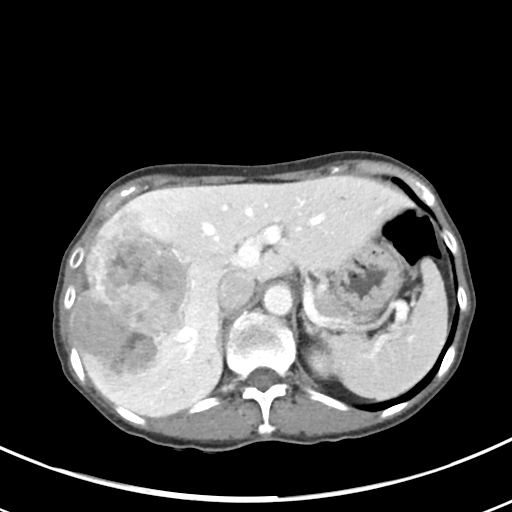 Liver; CT scan slice
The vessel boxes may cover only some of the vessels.
<segmentation>
  <liver_tumor>rect(74, 206, 197, 386)</liver_tumor>
  <hepatic_vessel>rect(237, 240, 258, 263); rect(179, 329, 195, 340); rect(264, 228, 276, 238)</hepatic_vessel>
</segmentation>